Head.
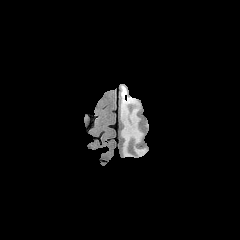
FLAIR magnetic resonance.
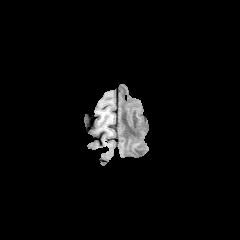
Same slice, T1-weighted magnetic resonance.
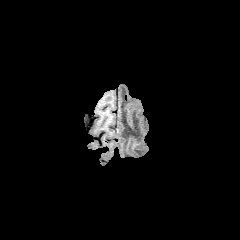
Post-contrast T1-weighted MRI.
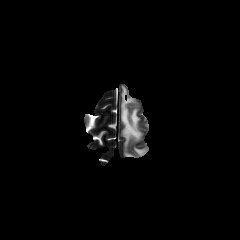
T2-weighted magnetic resonance.
Segmented structures:
• non-enhancing tumor core: box(120, 104, 136, 129)
• edema: box(120, 86, 145, 155)